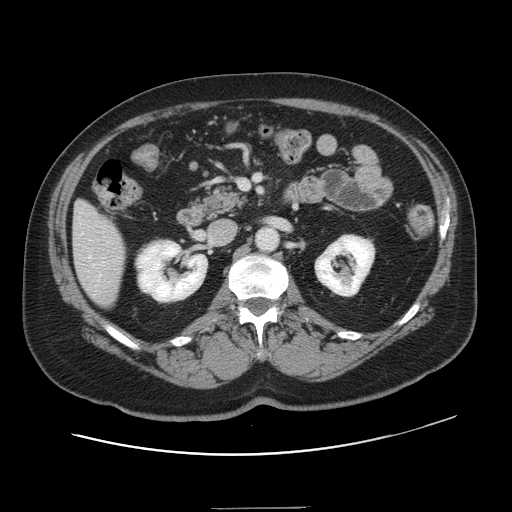
Liver, CT scan slice
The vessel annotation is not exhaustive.
Hepatic vessel: 89,256,90,258; 93,264,95,266.